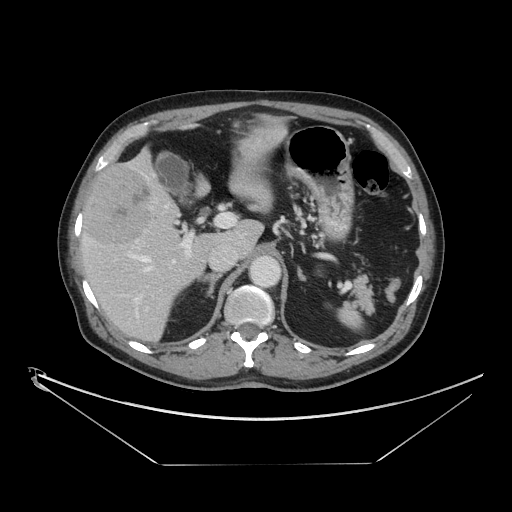 CT image, Abdomen
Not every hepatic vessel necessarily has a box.
liver tumor: <box>84,164,152,246</box> | hepatic vessel: <box>146,267,151,270</box>, <box>129,254,150,261</box>, <box>136,309,137,313</box>, <box>122,295,126,295</box>, <box>165,204,168,207</box>, <box>173,260,175,262</box>, <box>134,296,140,304</box>, <box>181,243,190,256</box>